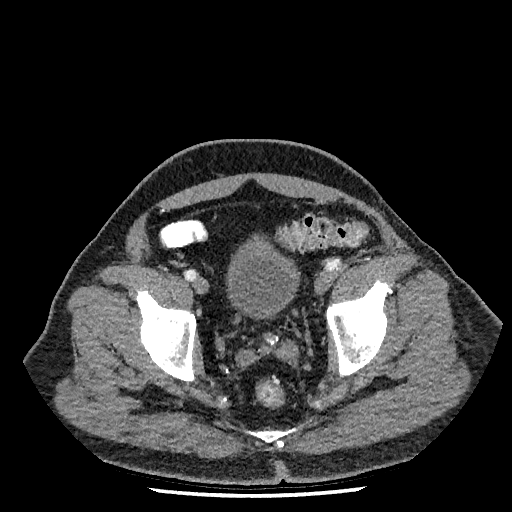

Lower abdomen. CT image.

urinary bladder: bbox=[225, 231, 301, 320]